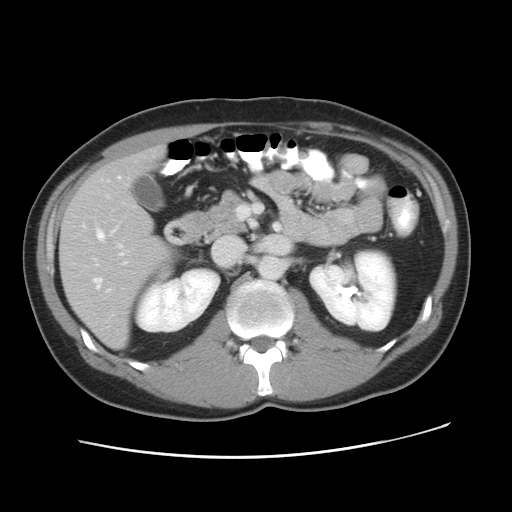 Computed tomography

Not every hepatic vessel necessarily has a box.
Annotated regions:
- hepatic vessel: [x1=92, y1=277, x2=103, y2=289], [x1=118, y1=175, x2=120, y2=178], [x1=96, y1=226, x2=107, y2=242], [x1=105, y1=288, x2=111, y2=292], [x1=122, y1=260, x2=127, y2=264], [x1=109, y1=226, x2=117, y2=234], [x1=117, y1=243, x2=127, y2=256]